Slice 29 of 103; Image size 512x512; Computed tomography 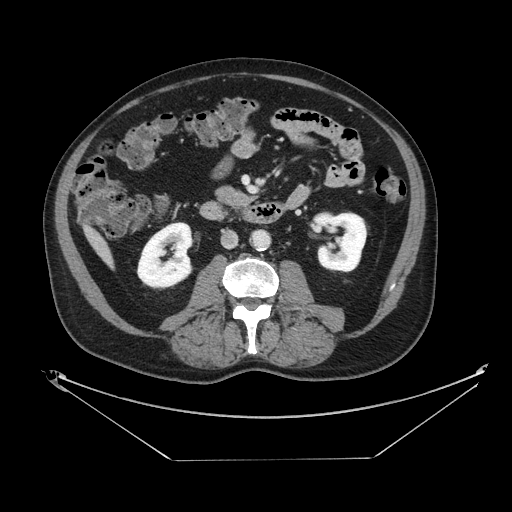 <segmentation>
  <pancreas>bbox=[216, 185, 256, 206]</pancreas>
</segmentation>